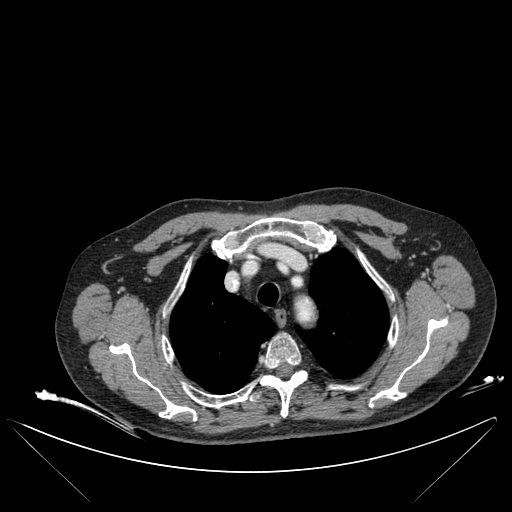

CT | Chest
Segmented structures:
* lung: (left=296, top=248, right=388, bottom=377), (left=170, top=255, right=274, bottom=393), (left=258, top=283, right=278, bottom=305)
* bone: (left=388, top=317, right=398, bottom=346), (left=212, top=217, right=336, bottom=258), (left=330, top=385, right=358, bottom=390), (left=182, top=383, right=253, bottom=407), (left=265, top=334, right=300, bottom=367), (left=358, top=251, right=388, bottom=292), (left=171, top=261, right=190, bottom=306), (left=109, top=343, right=196, bottom=420), (left=369, top=319, right=447, bottom=406), (left=259, top=371, right=307, bottom=416), (left=162, top=336, right=173, bottom=362)